Field of view 240x240 mm, Slice 74/155
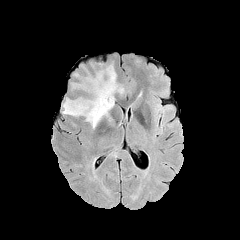
FLAIR MR.
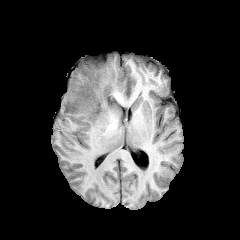
Same slice, T1-weighted MR.
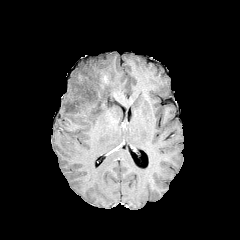
Post-contrast T1-weighted MR of the same slice.
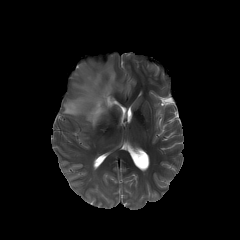
T2-weighted MR image of the same slice.
The edema is bounded by l=62, t=64, r=123, b=128. The non-enhancing tumor core is bounded by l=100, t=74, r=110, b=89.